FLAIR MR image.
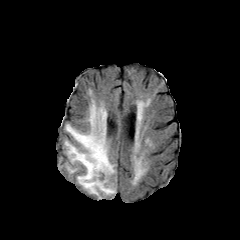
T1-weighted MRI.
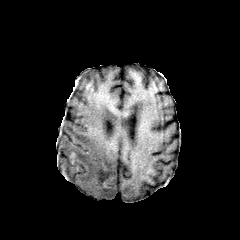
Post-contrast T1-weighted magnetic resonance.
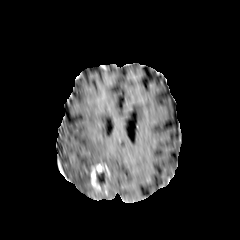
T2-weighted MR.
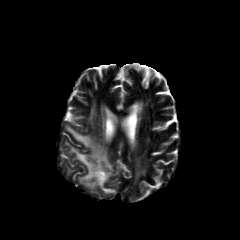
Non-enhancing tumor core at [96,171,106,193].
Edema at [64,101,116,199].
Enhancing tumor at [90,163,109,191].